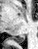

MRI | 38x49 px

* posterior hippocampus: region(11, 34, 24, 43)